FLAIR MR image.
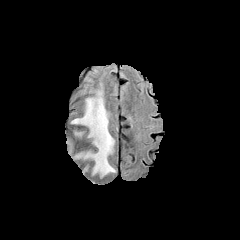
T1-weighted MRI.
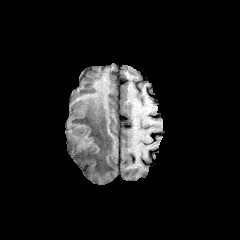
Post-contrast T1-weighted MR.
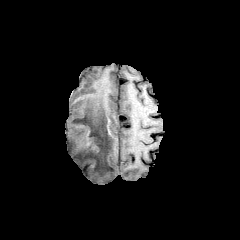
T2-weighted MR.
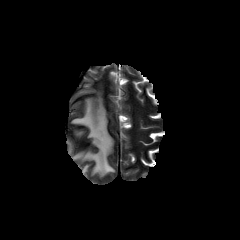
Brain. Image size 240x240.
Edema: left=71, top=90, right=114, bottom=176.